Head. Slice index 96.
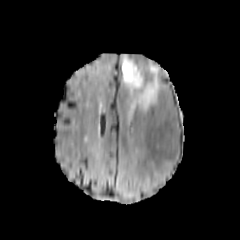
FLAIR magnetic resonance.
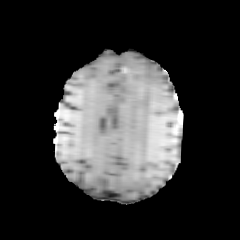
T1-weighted MR image.
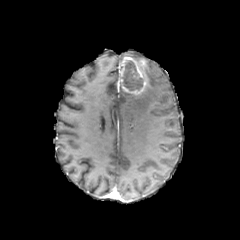
Post-contrast T1-weighted MRI of the same slice.
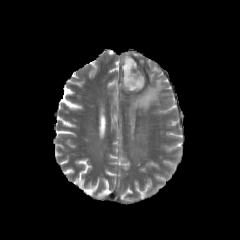
T2-weighted MR image.
enhancing_tumor:
  - left=120, top=57, right=147, bottom=94
non-enhancing_tumor_core:
  - left=121, top=60, right=143, bottom=91
edema:
  - left=127, top=61, right=162, bottom=113